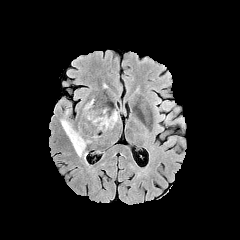
FLAIR MR image.
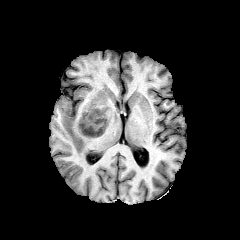
Same slice, T1-weighted MRI.
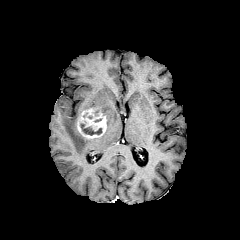
Post-contrast T1-weighted MR.
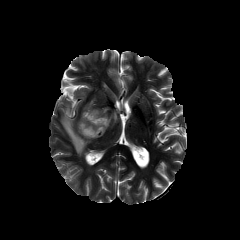
T2-weighted MRI.
Brain | Image size 240x240
Segmented structures:
* non-enhancing tumor core: l=80, t=122, r=102, b=135
* edema: l=60, t=109, r=91, b=160; l=106, t=109, r=119, b=128; l=83, t=99, r=94, b=109
* enhancing tumor: l=77, t=108, r=106, b=138